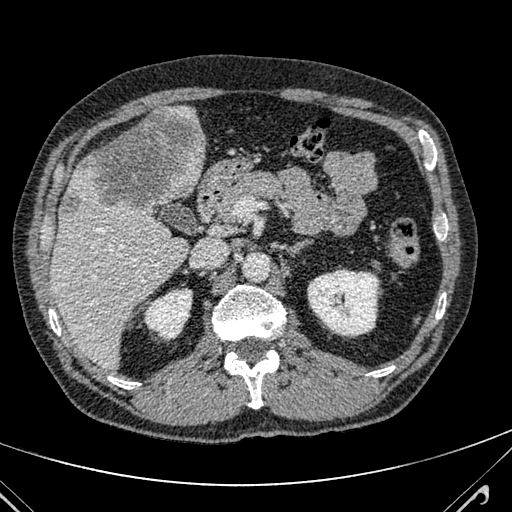

CT
Focal liver lesion: x1=60, y1=190, x2=78, y2=212; x1=81, y1=109, x2=205, y2=208.
Liver: x1=167, y1=107, x2=206, y2=147; x1=52, y1=155, x2=205, y2=370.